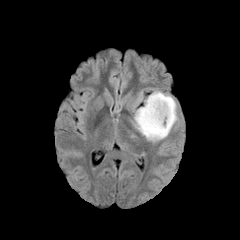
FLAIR MRI.
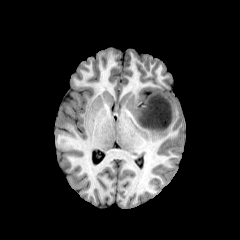
T1-weighted MR of the same slice.
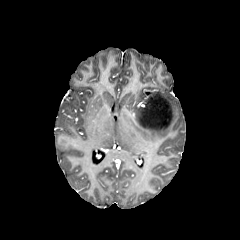
Same slice, post-contrast T1-weighted MR.
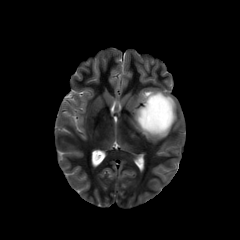
Same slice, T2-weighted magnetic resonance.
Brain.
The edema is bounded by [x1=132, y1=87, x2=178, y2=142]. The non-enhancing tumor core is located at [x1=135, y1=92, x2=171, y2=130].